240x240 px | Slice 88/155 | Brain
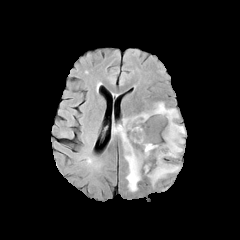
FLAIR MRI.
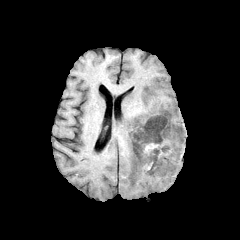
T1-weighted MR image.
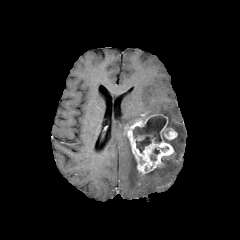
Post-contrast T1-weighted MR.
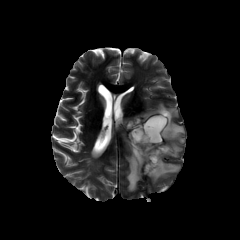
T2-weighted MRI.
Edema — [129, 102, 185, 157], [116, 118, 140, 191], [147, 162, 180, 183].
Enhancing tumor — [127, 118, 173, 172], [165, 129, 177, 139].
Non-enhancing tumor core — [150, 146, 168, 161], [133, 115, 175, 153].